CT scan slice, Slice 587 of 896, Image size 512x512, Abdomen
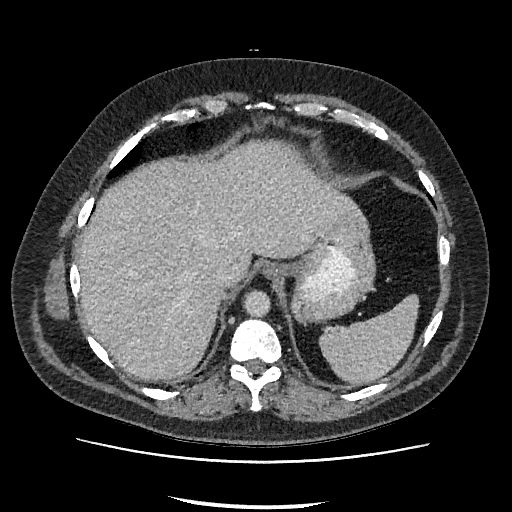
The liver is at box=[80, 145, 361, 378].